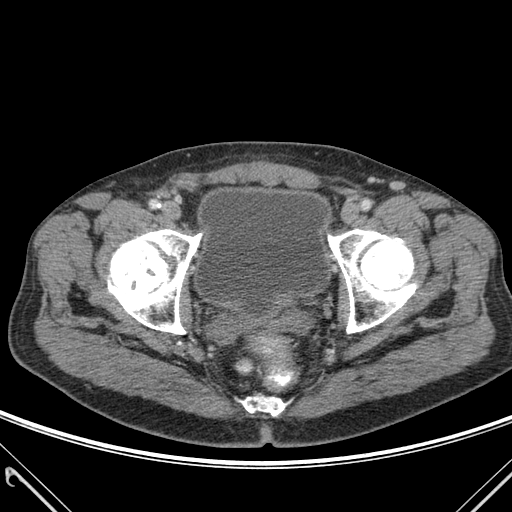
Computed tomography; Lower abdomen
3 bone regions are located at x1=108, y1=229, x2=201, y2=334; x1=328, y1=229, x2=416, y2=333; x1=241, y1=397, x2=285, y2=415. The urinary bladder is located at x1=196, y1=191, x2=328, y2=313.